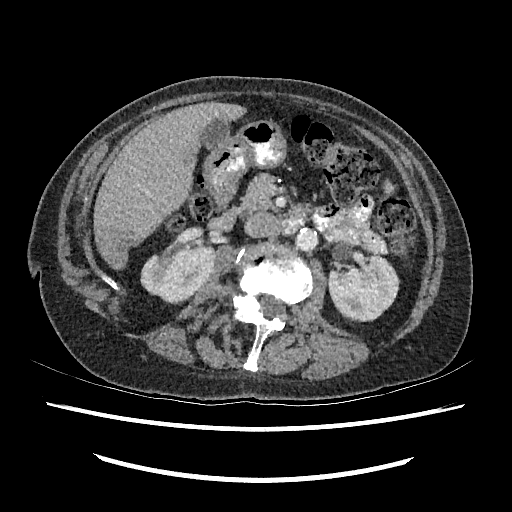 CT slice.
<segmentation>
  <focal_liver_lesion>l=112, t=229, r=133, b=251</focal_liver_lesion>
  <liver>l=94, t=102, r=244, b=269</liver>
  <kidney>l=329, t=253, r=398, b=320; l=141, t=246, r=215, b=301</kidney>
</segmentation>